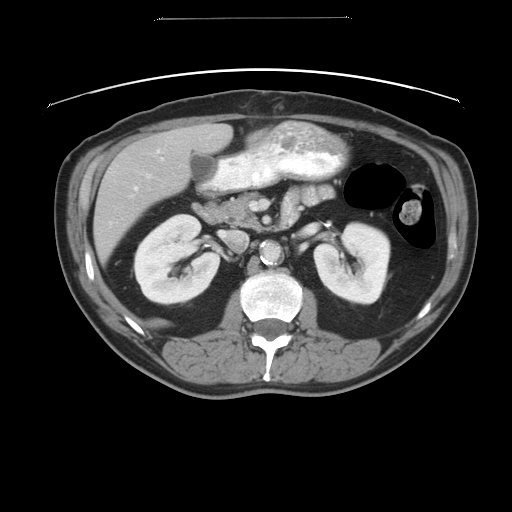 Computed tomography; 512x512

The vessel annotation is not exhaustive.
Hepatic vessel: bbox(156, 149, 159, 153); bbox(146, 174, 150, 177); bbox(134, 186, 138, 190); bbox(161, 157, 163, 160); bbox(129, 194, 134, 197).